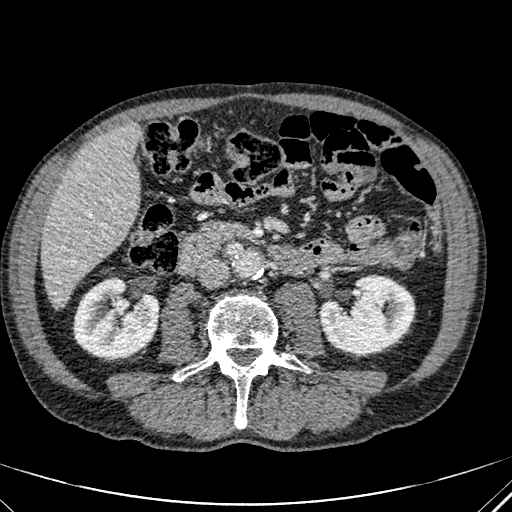
Abdomen; CT image

The liver is located at 41 122 139 304. 2 kidney regions are bounded by 321 277 413 353, 74 279 158 357.